CT. Image size 512x512.

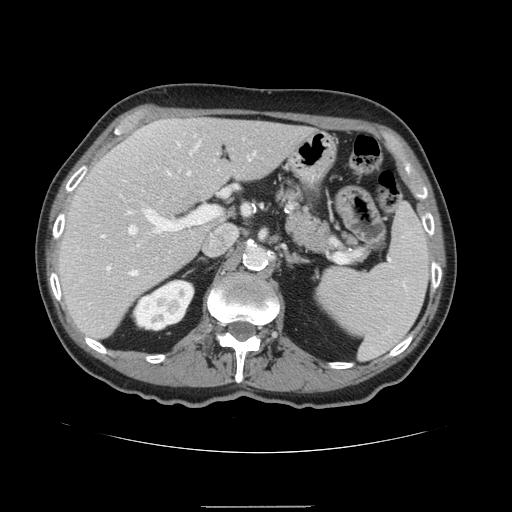

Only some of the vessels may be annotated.
<segmentation>
  <hepatic_vessel><bbox>248, 152, 255, 159</bbox>, <bbox>145, 206, 221, 230</bbox>, <bbox>107, 266, 110, 269</bbox>, <bbox>128, 211, 131, 212</bbox>, <bbox>129, 225, 136, 233</bbox>, <bbox>190, 143, 199, 152</bbox>, <bbox>130, 271, 137, 274</bbox>, <bbox>188, 172, 190, 173</bbox>, <bbox>207, 224, 237, 254</bbox>, <bbox>167, 171, 170, 173</bbox></hepatic_vessel>
</segmentation>